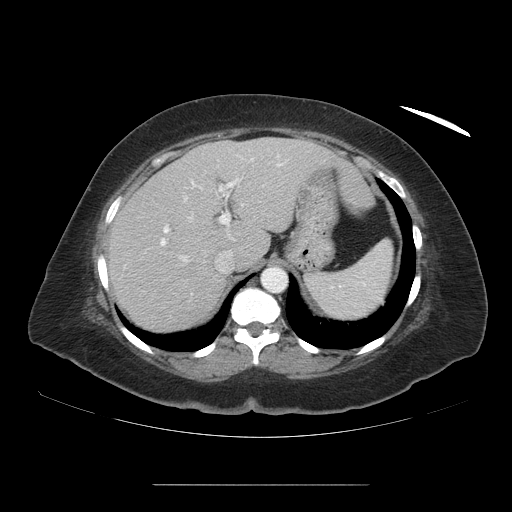
CT.

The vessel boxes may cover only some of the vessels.
12 hepatic vessel regions appear at 160 238 166 245, 240 247 243 249, 191 180 201 188, 163 225 169 233, 219 213 229 225, 241 204 243 205, 188 214 192 220, 179 256 186 260, 277 164 280 165, 218 177 240 196, 215 250 232 274, 183 195 187 201.